Brain
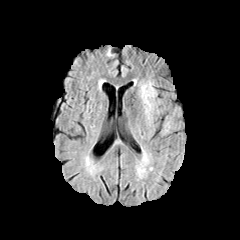
FLAIR MR image.
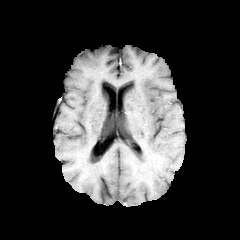
T1-weighted magnetic resonance of the same slice.
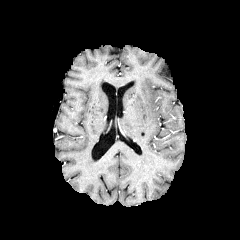
Post-contrast T1-weighted magnetic resonance.
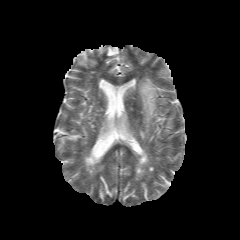
Same slice, T2-weighted MR image.
* edema: (140, 80, 156, 124)